FLAIR MRI.
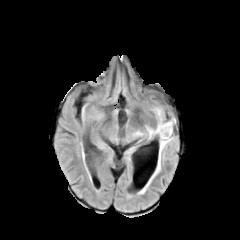
T1-weighted MRI.
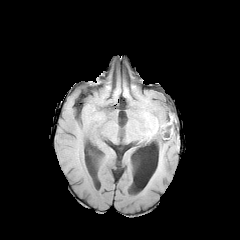
Post-contrast T1-weighted magnetic resonance.
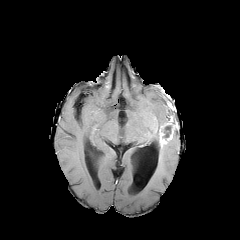
T2-weighted MR image.
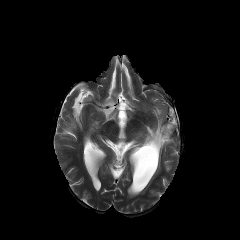
Image size 240x240
Enhancing tumor at bbox=[156, 126, 171, 146].
Non-enhancing tumor core at bbox=[161, 125, 173, 137].
Edema at bbox=[157, 146, 161, 168]; bbox=[146, 107, 172, 135].